240x240 px; Image width 240 mm; Slice index 66; Brain
FLAIR magnetic resonance.
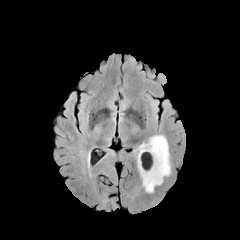
T1-weighted MR.
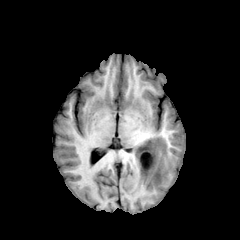
Post-contrast T1-weighted MR.
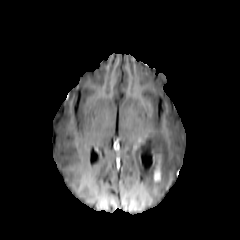
T2-weighted MR image.
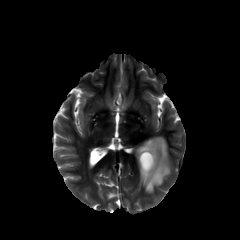
<segmentation>
  <enhancing_tumor><box>154,166,160,181</box></enhancing_tumor>
  <edema><box>135,135,171,192</box></edema>
  <non-enhancing_tumor_core><box>149,155,160,171</box></non-enhancing_tumor_core>
</segmentation>